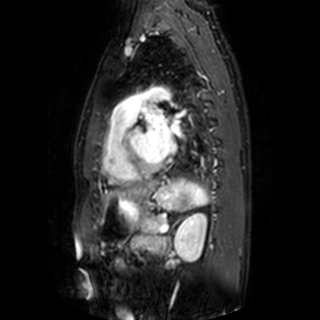

MRI | Heart | Image size 320x320
Annotated regions:
• left atrium: box(174, 109, 186, 118); box(171, 123, 179, 133); box(143, 108, 171, 160)